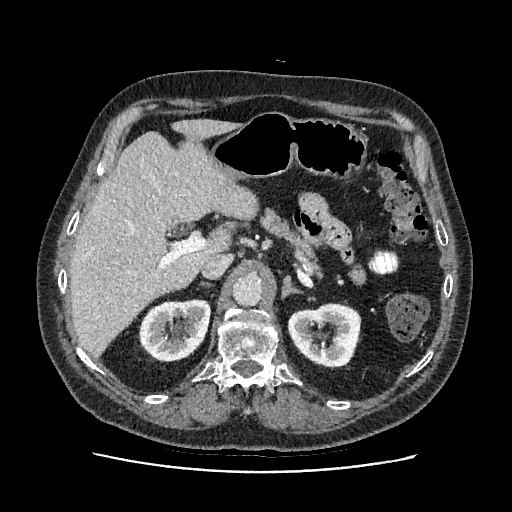
Computed tomography | Liver

liver:
  - (left=71, top=120, right=255, bottom=355)
kidney:
  - (left=140, top=300, right=209, bottom=360)
  - (left=289, top=304, right=359, bottom=365)